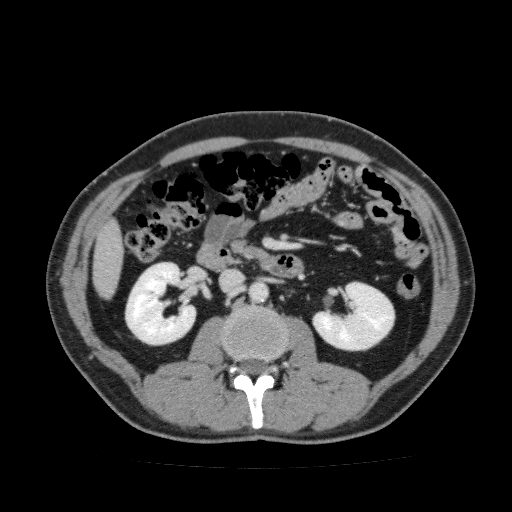
CT slice; Image size 512x512

Kidney at rect(313, 282, 394, 350); rect(126, 262, 195, 344).
Liver at rect(91, 219, 123, 298).